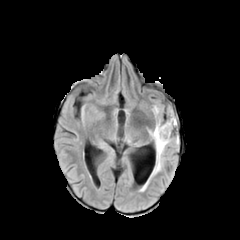
FLAIR MRI.
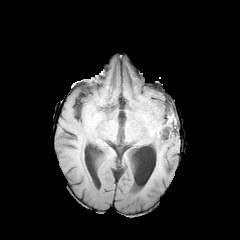
Same slice, T1-weighted magnetic resonance.
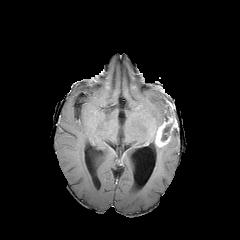
Post-contrast T1-weighted magnetic resonance.
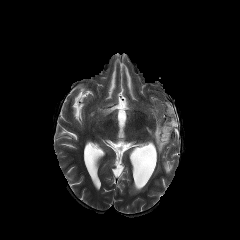
T2-weighted MR.
Image size 240x240
Non-enhancing tumor core: [x1=161, y1=122, x2=171, y2=140], [x1=167, y1=102, x2=177, y2=123].
Edema: [x1=146, y1=102, x2=179, y2=186].
Enhancing tumor: [x1=155, y1=122, x2=169, y2=147].